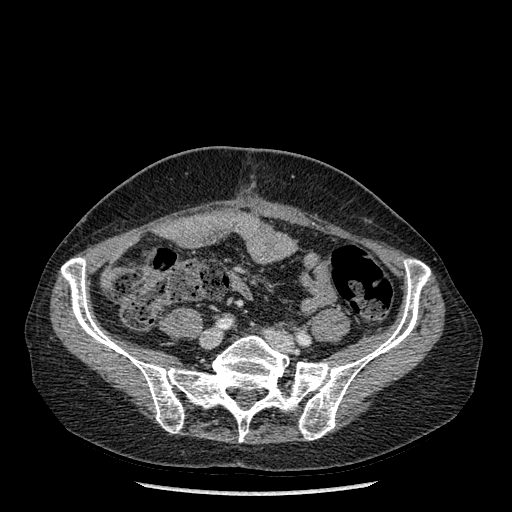
CT image

The bone lies within <bbox>61, 257, 430, 442</bbox>.